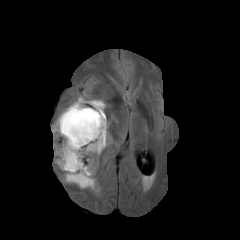
FLAIR magnetic resonance.
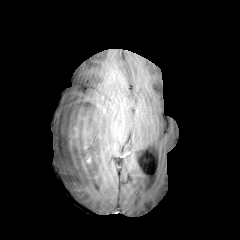
T1-weighted MR of the same slice.
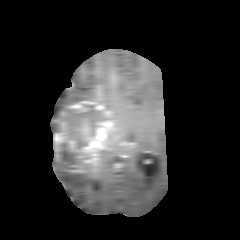
Post-contrast T1-weighted MR image of the same slice.
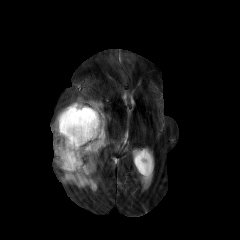
T2-weighted MR image of the same slice.
2 non-enhancing tumor core regions appear at l=56, t=142, r=89, b=170; l=58, t=109, r=95, b=135. 2 edema regions appear at l=90, t=99, r=105, b=106; l=51, t=95, r=99, b=191. The enhancing tumor is bounded by l=54, t=101, r=112, b=171.